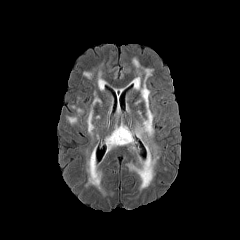
FLAIR MR image.
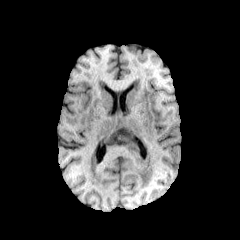
Same slice, T1-weighted MR.
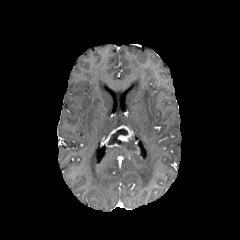
Post-contrast T1-weighted MR image.
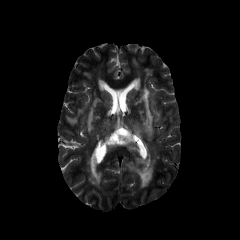
T2-weighted magnetic resonance of the same slice.
Brain.
7 edema regions appear at 132 58 139 68, 98 71 105 90, 132 68 154 137, 66 117 77 124, 85 144 104 194, 86 97 101 138, 127 143 158 190. The non-enhancing tumor core lies within 106 129 139 151. The enhancing tumor is located at 105 125 133 142.